CT slice, Image width 700 mm, 512x512
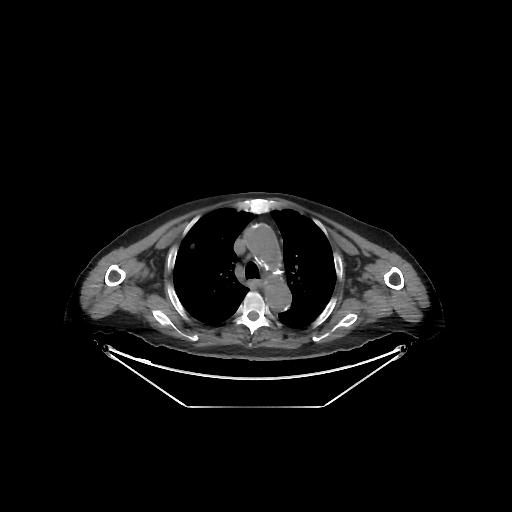
- bone: [237,292,270,333], [168,286,188,319], [153,310,173,326], [384,267,403,289], [246,199,271,213], [315,299,335,324], [335,313,356,327], [105,265,125,286]
- lung: [245,261,259,278], [270,209,336,329], [173,207,256,326]